Field of view 373x373 mm | CT scan slice

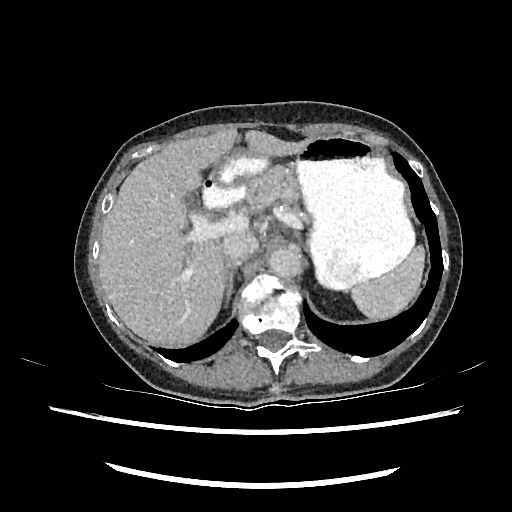

Liver at {"x1": 100, "y1": 129, "x2": 236, "y2": 345}, {"x1": 247, "y1": 131, "x2": 304, "y2": 155}.